Field of view 32 mm wide, 1.00 mm slice spacing; MRI slice; Medial temporal lobe
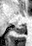

Segmented structures:
* posterior hippocampus: <bbox>13, 26, 24, 34</bbox>